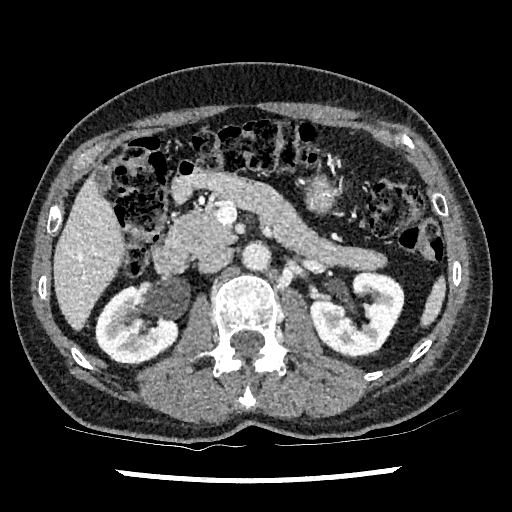
Image size 512x512; Computed tomography
The liver appears at left=54, top=173, right=126, bottom=329. 2 kidney regions are bounded by left=96, top=287, right=176, bottom=362; left=311, top=273, right=402, bottom=355.